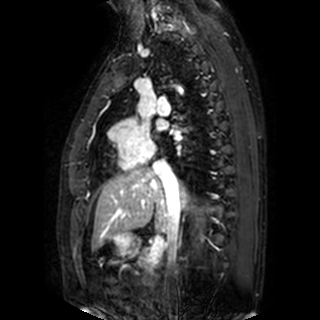

MRI
left_atrium:
  - region(156, 120, 167, 129)